FLAIR MR image.
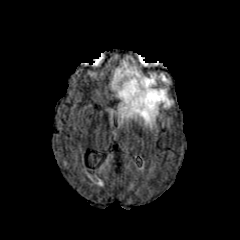
T1-weighted MRI.
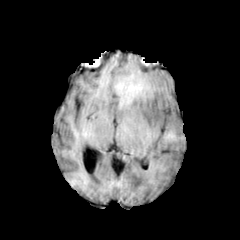
Post-contrast T1-weighted magnetic resonance.
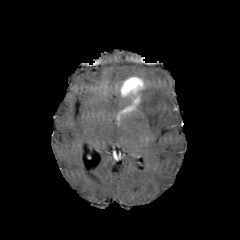
T2-weighted MR image.
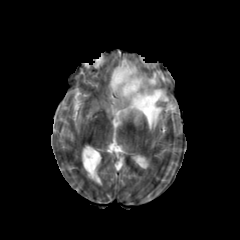
Enhancing tumor: bounding box 118, 76, 143, 118.
Edema: bounding box 111, 61, 172, 127; 158, 73, 168, 82.